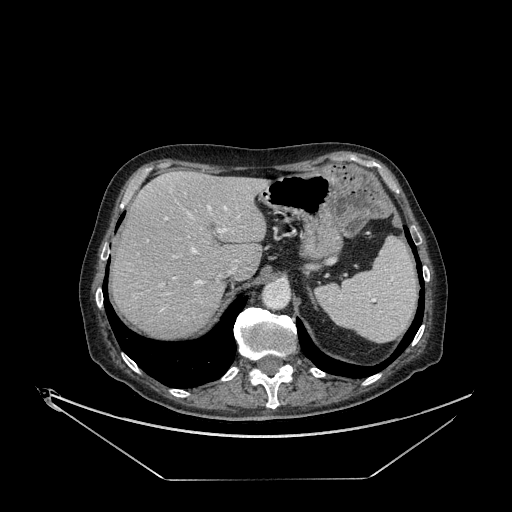 CT; Image size 512x512
* liver: bbox(112, 171, 270, 338)